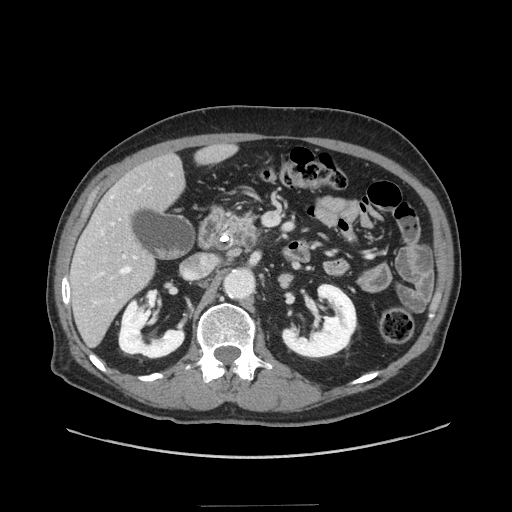
CT. pancreas:
  - [223, 214, 258, 247]
pancreatic_tumor:
  - [232, 225, 255, 246]